512x512 px; CT 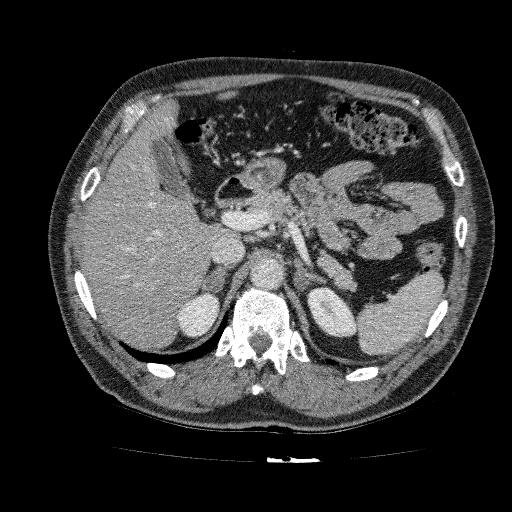
Liver = x1=221, y1=92, x2=236, y2=98; x1=81, y1=98, x2=240, y2=349.
Kidney = x1=308, y1=288, x2=355, y2=336; x1=176, y1=293, x2=218, y2=336.